Field of view 402x402 mm | CT slice | Slice index 27
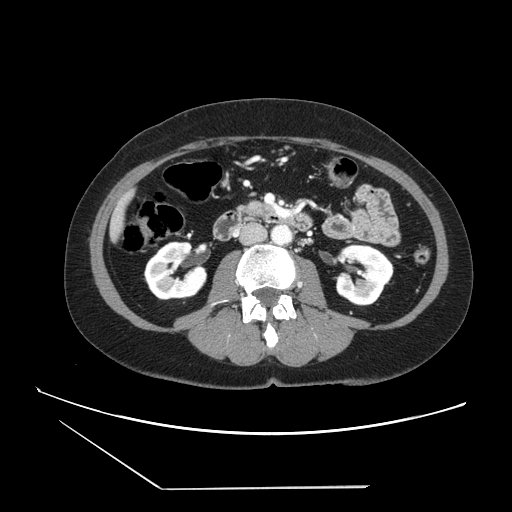
pancreas: [246,202,271,216]